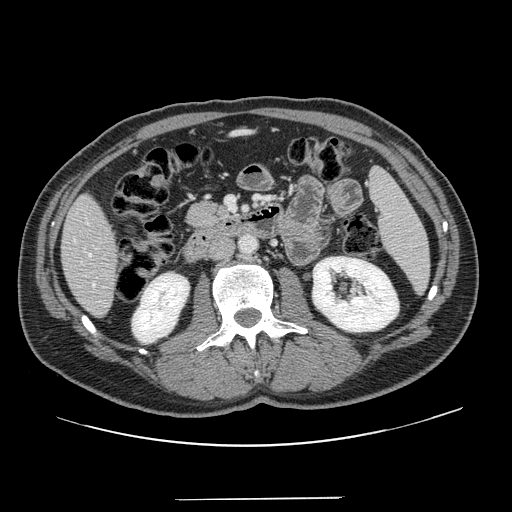 CT image. Annotated regions:
- pancreatic tumor: (187, 202, 218, 230)
- pancreas: (183, 200, 231, 235)